Head
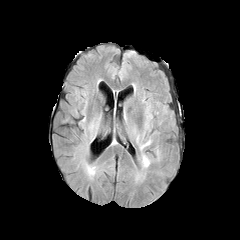
FLAIR MRI.
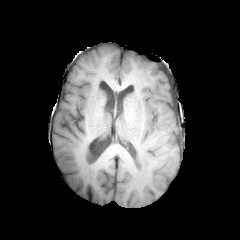
T1-weighted MR image of the same slice.
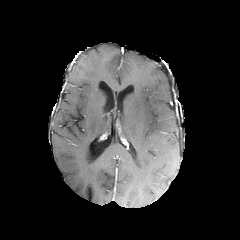
Post-contrast T1-weighted MR image.
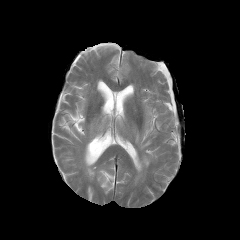
T2-weighted MR image.
edema:
  - [x1=136, y1=134, x2=151, y2=150]
  - [x1=138, y1=154, x2=150, y2=169]
  - [x1=145, y1=108, x2=150, y2=130]